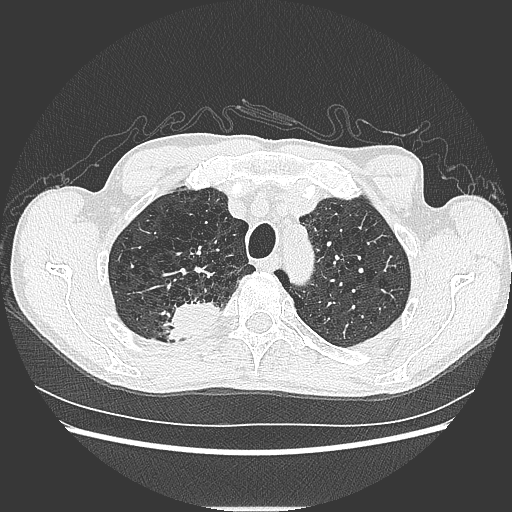

512x512 px; CT slice; Thorax

<segmentation>
  <lung_tumor>rect(154, 297, 227, 343)</lung_tumor>
</segmentation>